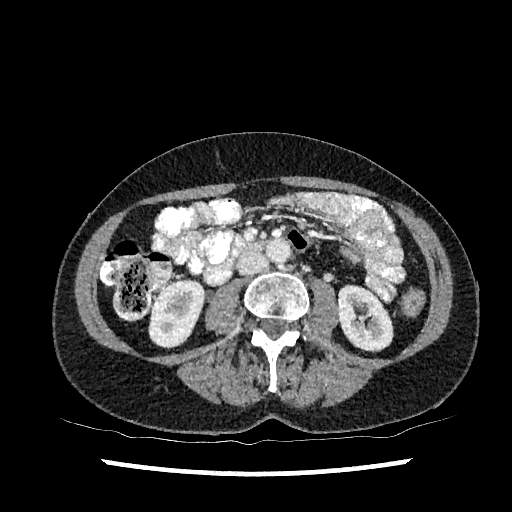 512x512 px, Abdomen, CT image
Kidney: bounding box 149 281 203 346, 338 286 392 349.